CT scan slice, Field of view 378 mm wide, 0.80 mm slice spacing, Slice index 466, Liver
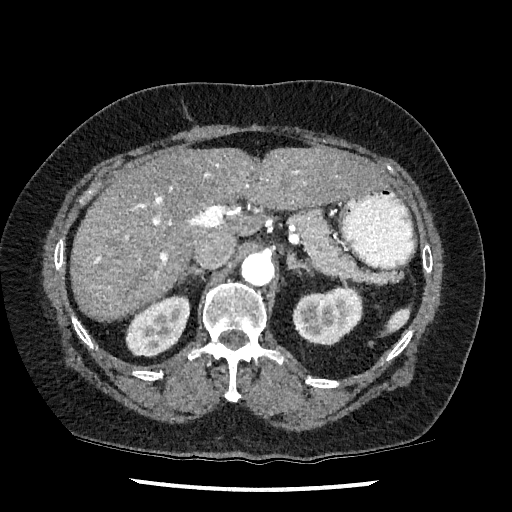

Liver = <bbox>70, 148, 384, 319</bbox>.
Kidney = <bbox>293, 288, 361, 344</bbox>, <bbox>126, 297, 189, 355</bbox>.